CT scan slice, Field of view 388x388 mm, Abdomen, Slice 160/193

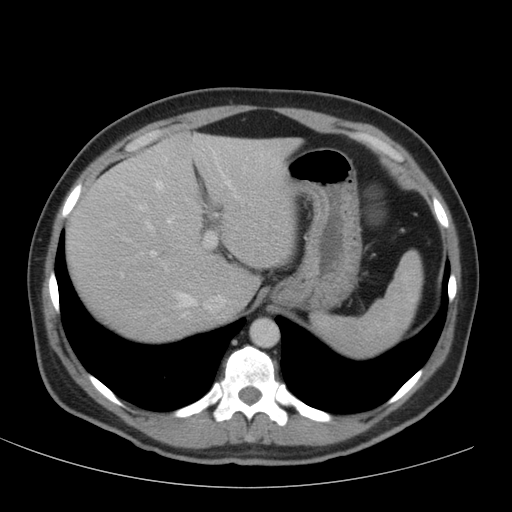

The liver is located at 67:133:299:339.